512x512 | Field of view 500x500 mm | Slice index 134 | CT 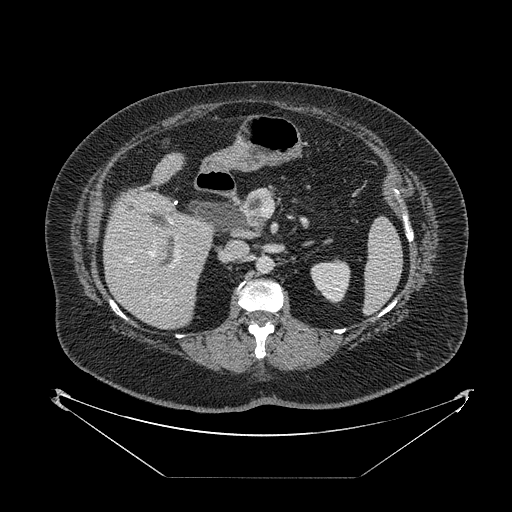 <segmentation>
  <pancreas>bbox(243, 187, 276, 226)</pancreas>
</segmentation>